Computed tomography, Image size 512x512 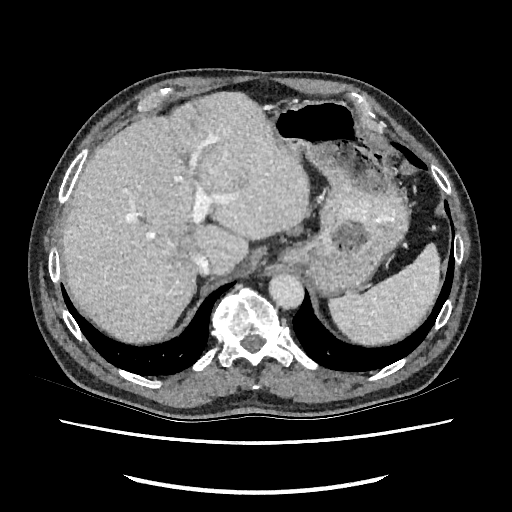
Annotated regions:
- focal liver lesion: <box>180,238,196,263</box>
- liver: <box>62,91,307,339</box>